Slice 27 of 33 | CT image

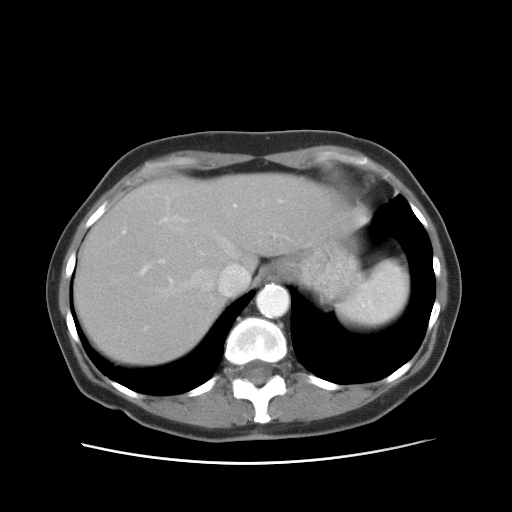 {
  "spleen": [
    "left=341, top=263, right=408, bottom=325"
  ]
}